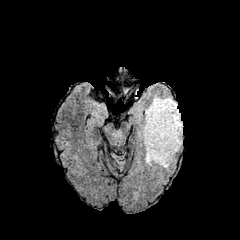
FLAIR magnetic resonance.
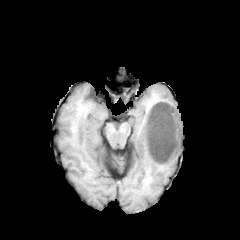
T1-weighted magnetic resonance of the same slice.
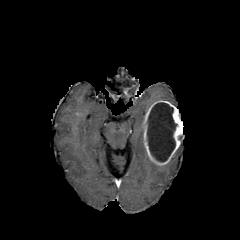
Post-contrast T1-weighted MRI.
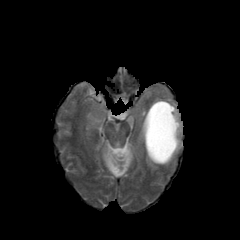
T2-weighted MR.
Brain.
{"edema": ["<box>151,94,177,107</box>", "<box>137,118,158,167</box>"], "non-enhancing_tumor_core": ["<box>147,102,176,161</box>"], "enhancing_tumor": ["<box>142,100,183,165</box>"]}